FLAIR MR.
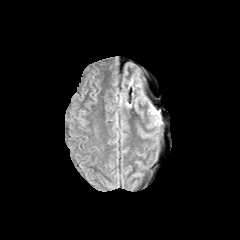
T1-weighted MR image.
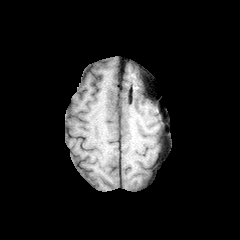
Post-contrast T1-weighted MRI.
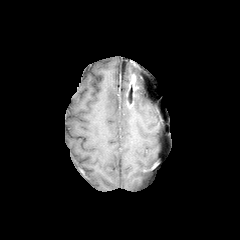
T2-weighted MRI.
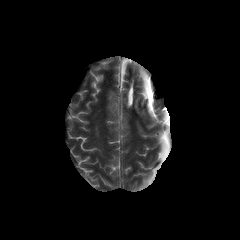
Head, Image size 240x240
Segmented structures:
• edema: region(129, 90, 137, 106); region(147, 106, 159, 127); region(138, 90, 147, 104)